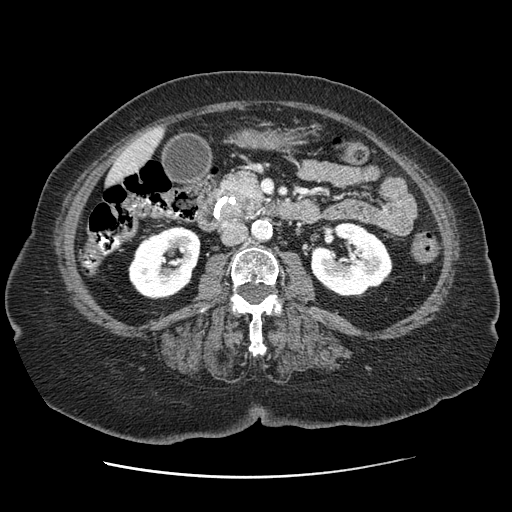 CT
pancreatic tumor: [x1=237, y1=197, x2=250, y2=215] | pancreas: [x1=220, y1=169, x2=265, y2=220]